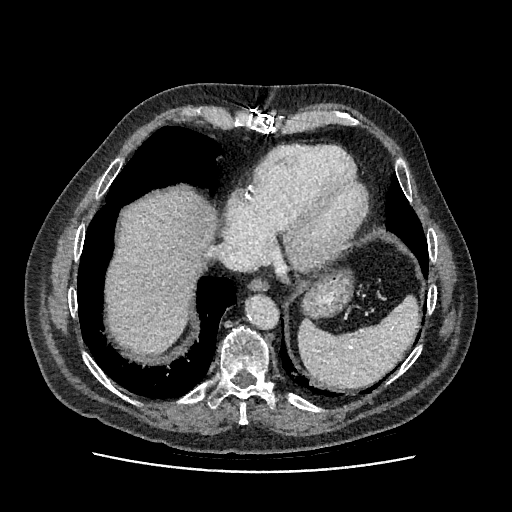

Computed tomography | 512x512 px
* liver: [106, 192, 213, 353]